Slice index 51
FLAIR MRI.
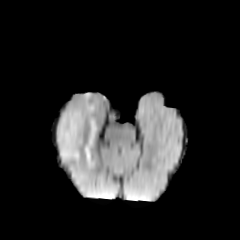
T1-weighted MRI.
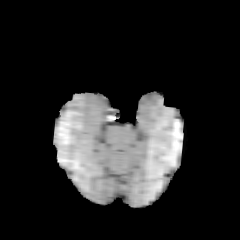
Post-contrast T1-weighted MRI.
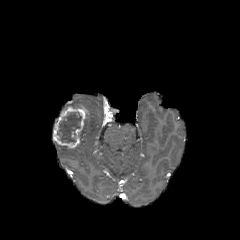
T2-weighted MR.
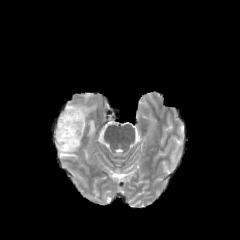
The non-enhancing tumor core is bounded by (left=57, top=112, right=82, bottom=143). 2 edema regions appear at (left=58, top=145, right=79, bottom=160), (left=68, top=93, right=96, bottom=162). The enhancing tumor is bounded by (left=53, top=105, right=88, bottom=148).